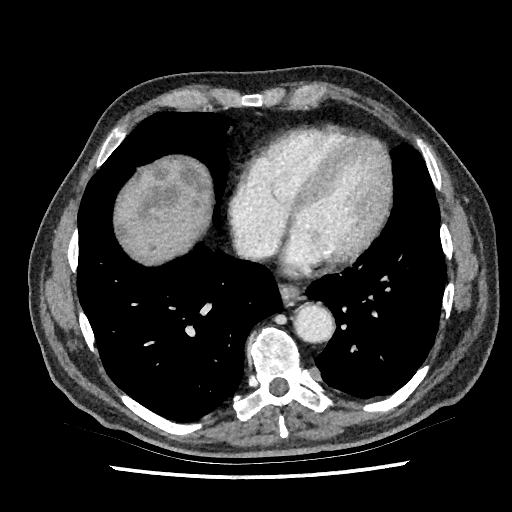 CT image
Focal liver lesion = (left=149, top=243, right=157, bottom=251), (left=150, top=162, right=169, bottom=179), (left=188, top=197, right=200, bottom=209), (left=180, top=159, right=208, bottom=192), (left=117, top=223, right=128, bottom=238), (left=136, top=185, right=180, bottom=224), (left=133, top=169, right=144, bottom=182).
Liver = (left=115, top=158, right=209, bottom=264).